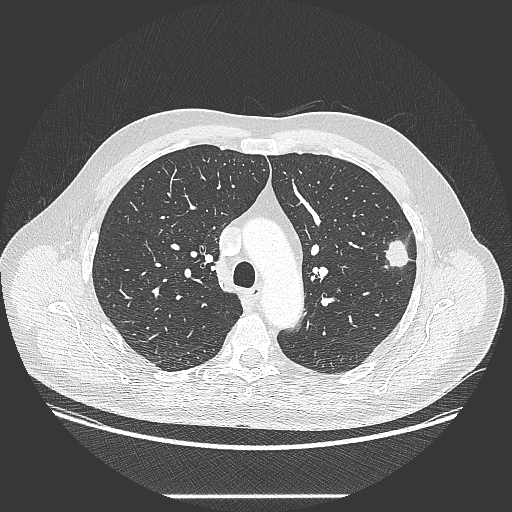
Thorax. Computed tomography. 512x512.

The lung tumor is at (x1=384, y1=240, x2=408, y2=267).